Abdomen; 512x512 px; CT 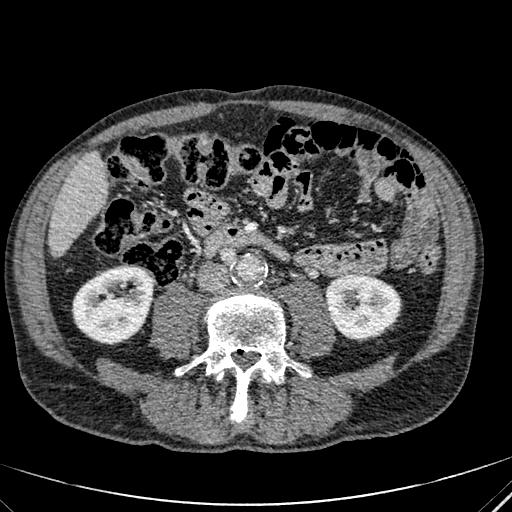
<segmentation>
  <liver>49,152,106,256</liver>
  <kidney>73,267,152,342; 327,275,399,337</kidney>
</segmentation>